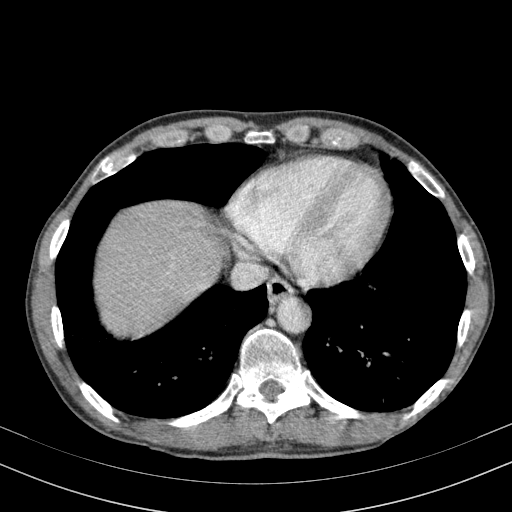

Abdomen; CT scan slice
Segmented structures:
* liver: region(94, 201, 229, 335)